240x240 px. Slice 103 of 155. Field of view 240 mm wide, 1.00 mm slice spacing.
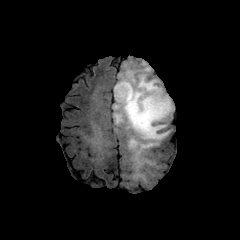
FLAIR MR.
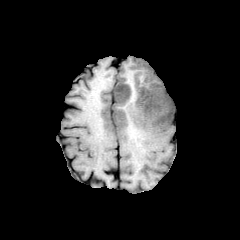
T1-weighted MR.
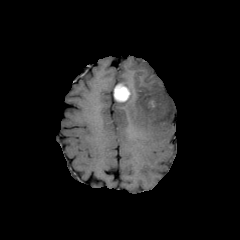
Same slice, post-contrast T1-weighted MRI.
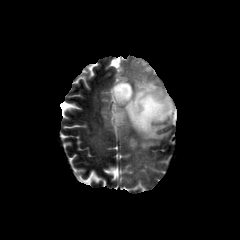
T2-weighted MR image of the same slice.
{
  "enhancing_tumor": [
    "rect(114, 82, 130, 101)"
  ],
  "edema": [
    "rect(112, 62, 157, 97)",
    "rect(111, 80, 174, 166)"
  ],
  "non-enhancing_tumor_core": [
    "rect(136, 82, 172, 123)",
    "rect(113, 98, 124, 123)",
    "rect(115, 74, 138, 99)"
  ]
}